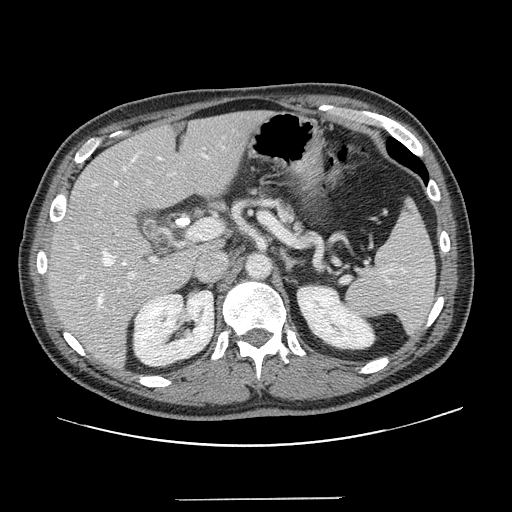
Computed tomography

Pancreas — rect(268, 194, 306, 233).